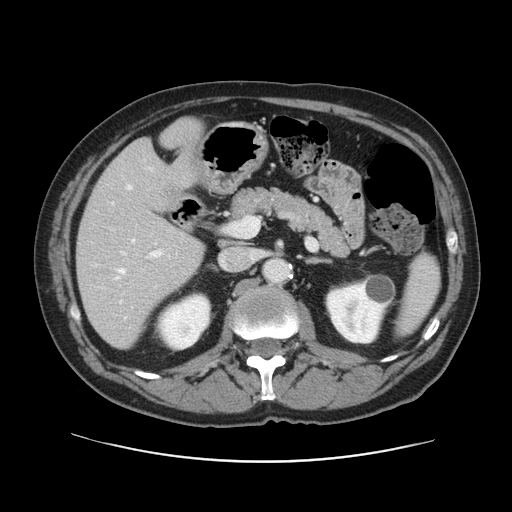
CT | 512x512 px

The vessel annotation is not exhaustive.
Hepatic vessel: bounding box l=115, t=277, r=118, b=279; l=117, t=269, r=124, b=273; l=131, t=239, r=133, b=242; l=150, t=250, r=160, b=256; l=127, t=186, r=130, b=189; l=121, t=252, r=124, b=254.